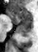
MR image | Medial temporal lobe

The anterior hippocampus is bounded by 7 10 31 23. The posterior hippocampus is bounded by 16 24 32 37.